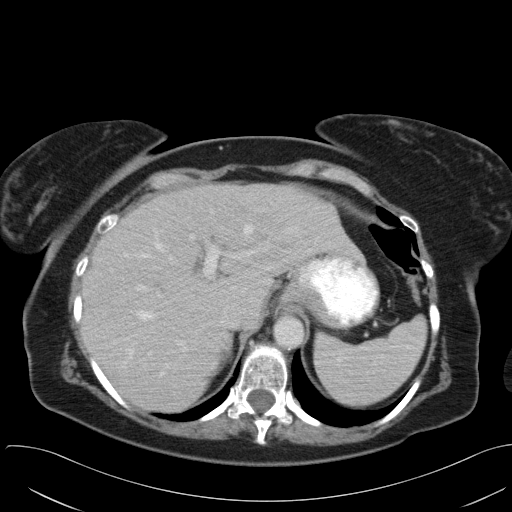

CT image
- spleen: x1=315 y1=318 x2=426 y2=405